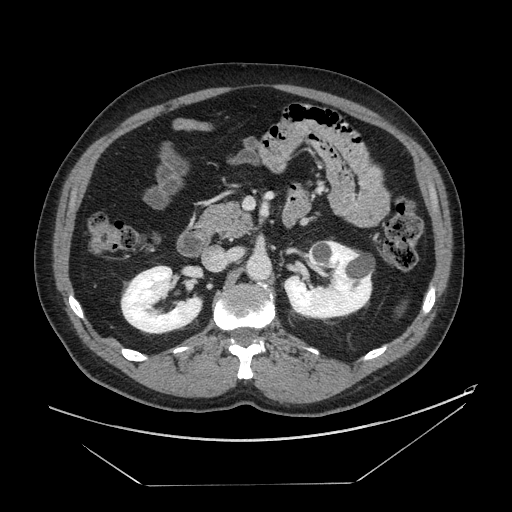
512x512 | CT scan slice
The pancreas is at <box>198,202,253,238</box>.